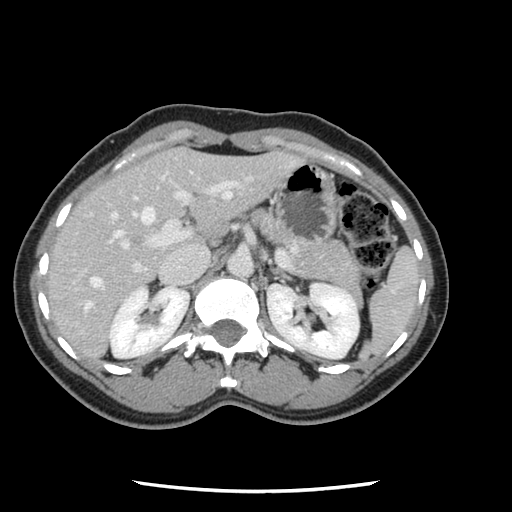 CT slice
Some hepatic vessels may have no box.
hepatic vessel: (210, 181, 236, 197), (85, 302, 90, 308), (133, 207, 153, 222), (121, 240, 127, 247), (149, 220, 176, 245), (114, 230, 122, 236), (175, 191, 187, 200), (111, 212, 116, 217), (90, 277, 101, 286), (175, 229, 185, 240), (133, 263, 143, 270)